Medial temporal lobe. MRI. 37x48. Slice 25 of 34.

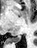

<segmentation>
  <posterior_hippocampus>(11,35,21,42)</posterior_hippocampus>
</segmentation>